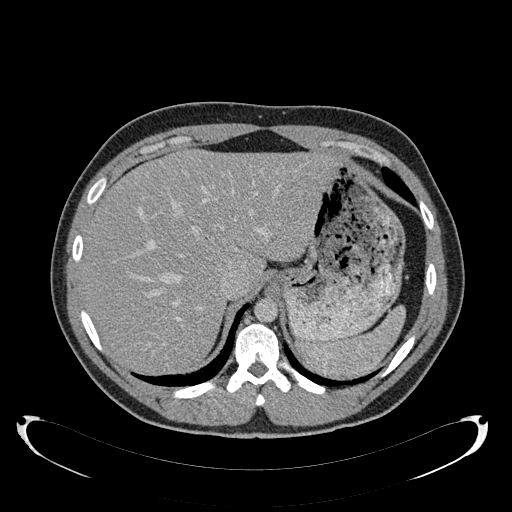 Image size 512x512; CT image

liver:
  - 82, 151, 334, 370